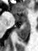
MR image, Medial temporal lobe, 38x51
The posterior hippocampus is at <bbox>17, 23, 29, 40</bbox>. 2 anterior hippocampus regions are bounded by <bbox>22, 17, 29, 22</bbox>, <bbox>16, 18, 17, 20</bbox>.